FLAIR MR image.
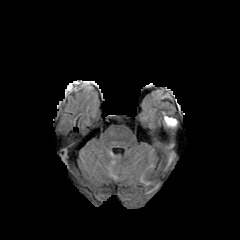
T1-weighted magnetic resonance.
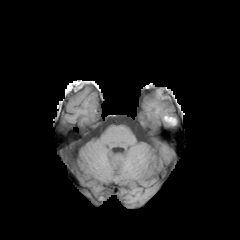
Post-contrast T1-weighted magnetic resonance.
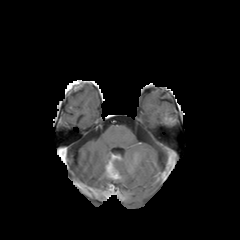
T2-weighted MR image.
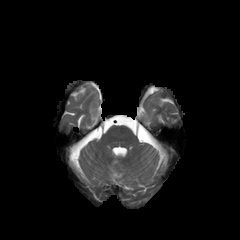
Head
Findings:
• non-enhancing tumor core: <box>106,160,118,178</box>
• edema: <box>164,117,175,125</box>